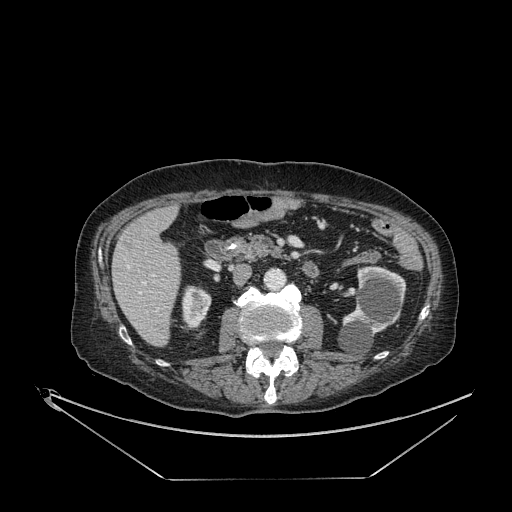
CT scan slice. Liver at [113,207,180,347].
Kidney at [182,286,210,326], [357,267,405,300], [343,305,399,333].